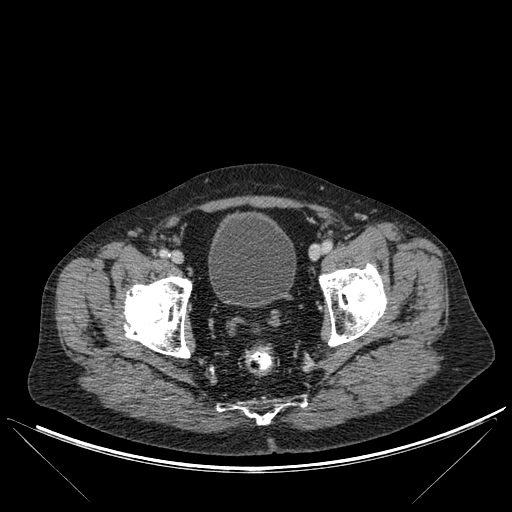 Image size 512x512, Lower abdomen, CT
- urinary bladder: box(208, 211, 296, 307)
- bone: box(217, 401, 281, 424); box(319, 263, 386, 346); box(123, 276, 191, 358); box(288, 401, 307, 406)